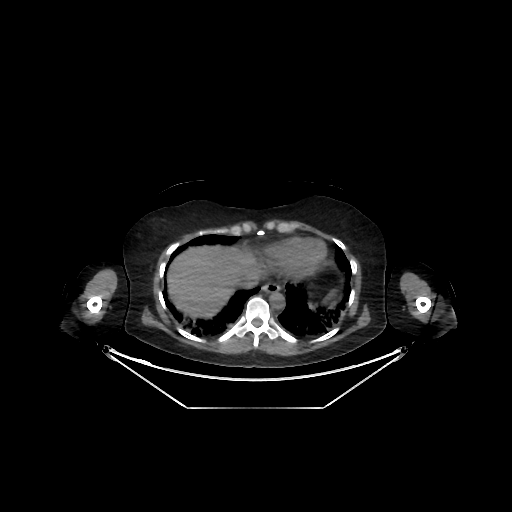
Image size 512x512 | CT scan slice | Abdomen
Liver = [167,245,286,317].